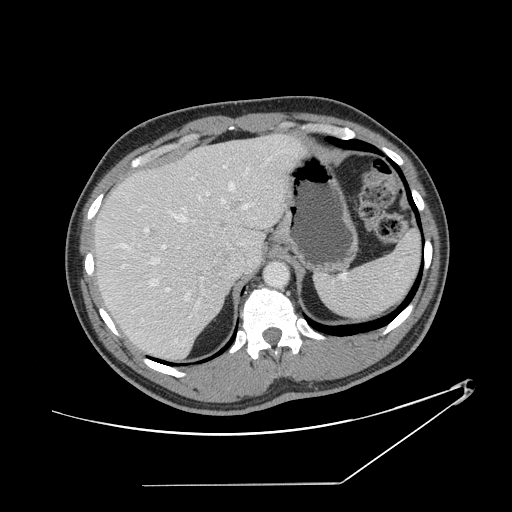

CT scan slice. Image size 512x512.
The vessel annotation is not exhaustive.
The largest 15 hepatic vessel regions (of 23) are bounded by {"x1": 229, "y1": 183, "x2": 233, "y2": 190}, {"x1": 162, "y1": 246, "x2": 164, "y2": 248}, {"x1": 244, "y1": 168, "x2": 248, "y2": 175}, {"x1": 206, "y1": 192, "x2": 208, "y2": 194}, {"x1": 195, "y1": 302, "x2": 198, "y2": 309}, {"x1": 199, "y1": 196, "x2": 201, "y2": 200}, {"x1": 117, "y1": 243, "x2": 128, "y2": 248}, {"x1": 185, "y1": 292, "x2": 189, "y2": 299}, {"x1": 151, "y1": 258, "x2": 158, "y2": 263}, {"x1": 144, "y1": 227, "x2": 148, "y2": 231}, {"x1": 221, "y1": 199, "x2": 225, "y2": 203}, {"x1": 242, "y1": 202, "x2": 254, "y2": 208}, {"x1": 169, "y1": 207, "x2": 186, "y2": 222}, {"x1": 150, "y1": 279, "x2": 158, "y2": 285}, {"x1": 266, "y1": 157, "x2": 270, "y2": 161}.